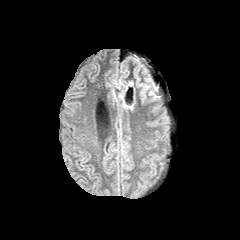
FLAIR magnetic resonance.
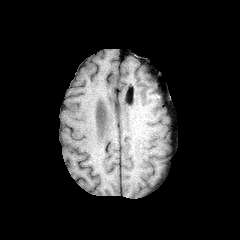
Same slice, T1-weighted magnetic resonance.
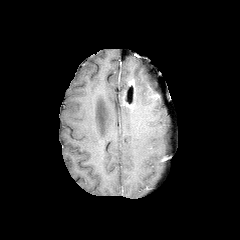
Post-contrast T1-weighted MRI of the same slice.
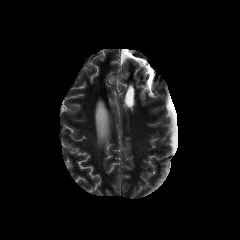
Same slice, T2-weighted MR.
Edema = [136, 77, 152, 100].